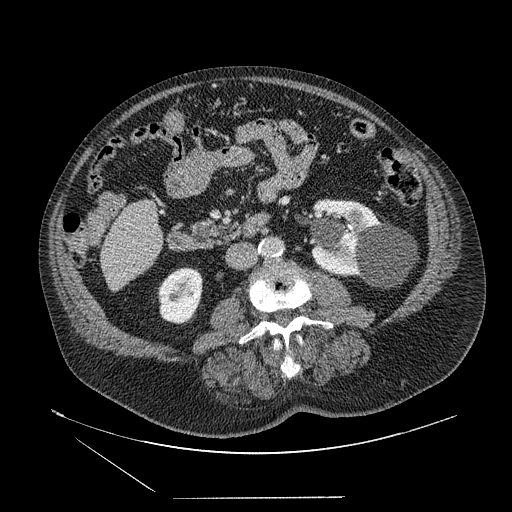 CT image.
<segmentation>
  <pancreas>x1=188 y1=219 x2=221 y2=244</pancreas>
</segmentation>